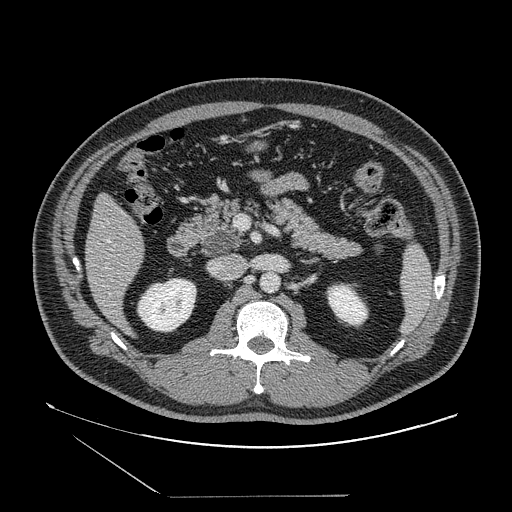

CT scan slice. Image size 512x512.
pancreas: [189,196,363,261] | pancreatic tumor: [206,230,235,254]